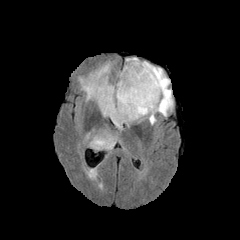
FLAIR magnetic resonance.
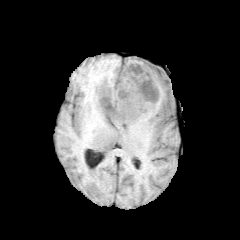
T1-weighted magnetic resonance.
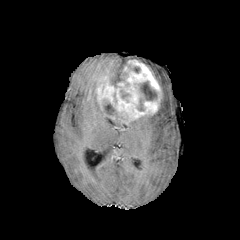
Post-contrast T1-weighted MRI.
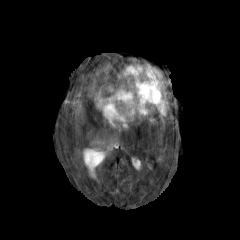
T2-weighted magnetic resonance of the same slice.
240x240 px.
- non-enhancing tumor core: 103:102:118:115, 136:81:159:111, 120:90:130:101
- enhancing tumor: 104:115:115:121, 95:60:161:124
- edema: 78:61:112:111, 90:130:117:150, 124:57:173:128, 113:116:125:132